Field of view 395x395 mm; Abdomen; Image size 512x512; Slice 42 of 112; Computed tomography 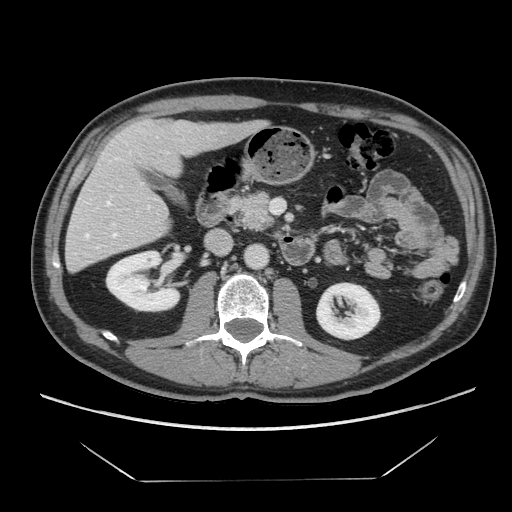
The pancreatic tumor is at <bbox>248, 208, 266, 224</bbox>. The pancreas is bounded by <bbox>233, 192, 272, 230</bbox>.